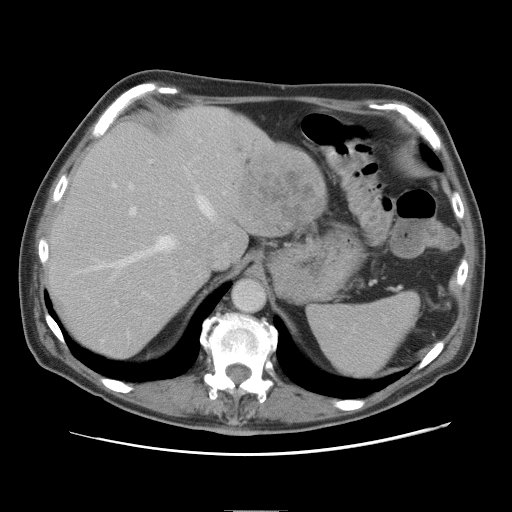 Abdomen | CT image
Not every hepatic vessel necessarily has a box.
The liver tumor lies within [x1=240, y1=164, x2=317, y2=229]. 8 hepatic vessel regions appear at [x1=113, y1=184, x2=116, y2=187], [x1=152, y1=237, x2=175, y2=251], [x1=116, y1=302, x2=117, y2=304], [x1=150, y1=160, x2=152, y2=162], [x1=130, y1=185, x2=133, y2=187], [x1=87, y1=252, x2=147, y2=270], [x1=131, y1=208, x2=135, y2=214], [x1=198, y1=196, x2=214, y2=216].